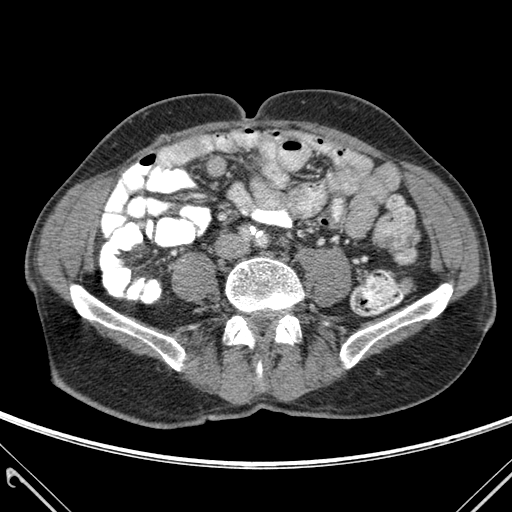
CT
6 bone regions are bounded by box(257, 363, 262, 377); box(275, 314, 301, 344); box(224, 316, 254, 346); box(226, 258, 303, 311); box(340, 284, 452, 367); box(70, 285, 184, 370).